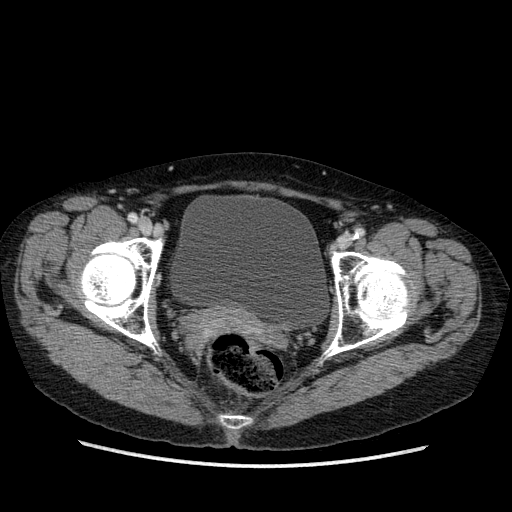
CT slice
{"urinary_bladder": ["(168,194,330,328)"]}